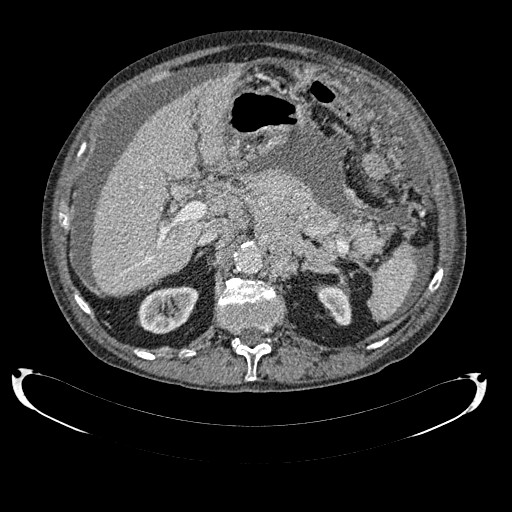

Computed tomography
kidney: (139, 287, 197, 332), (318, 287, 350, 324) | liver: (92, 69, 241, 294)